CT image.

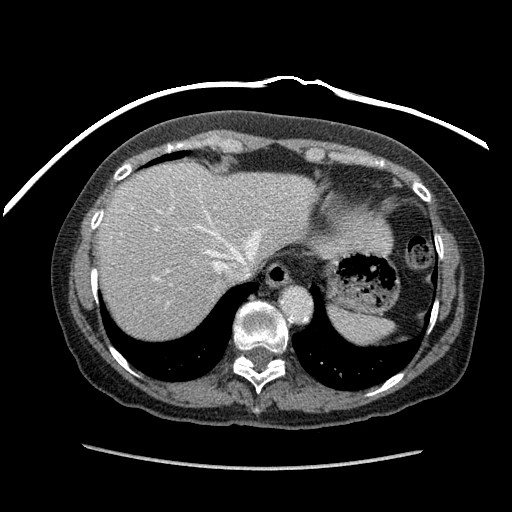

Liver — box=[97, 162, 390, 340].